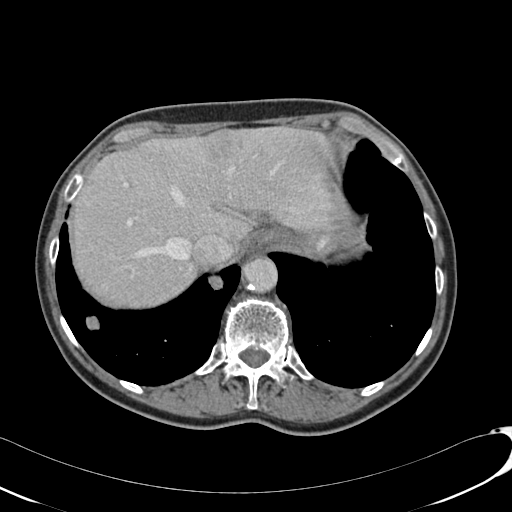 CT

focal_liver_lesion:
  - [205,130,248,167]
liver:
  - [74,127,335,306]